Image size 240x240, Image width 240 mm, Slice 28 of 155
FLAIR magnetic resonance.
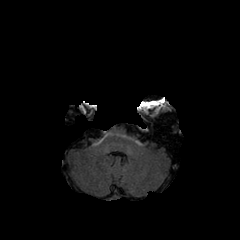
T1-weighted MRI.
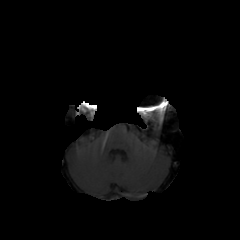
Post-contrast T1-weighted MRI.
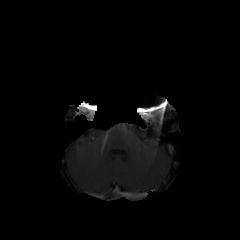
T2-weighted MR.
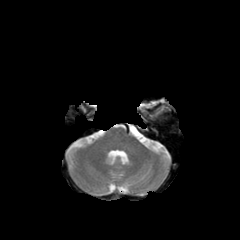
Annotated regions:
- non-enhancing tumor core: box(142, 106, 156, 112)